CT scan slice; 512x512 px; Pelvis; Slice 66 of 427 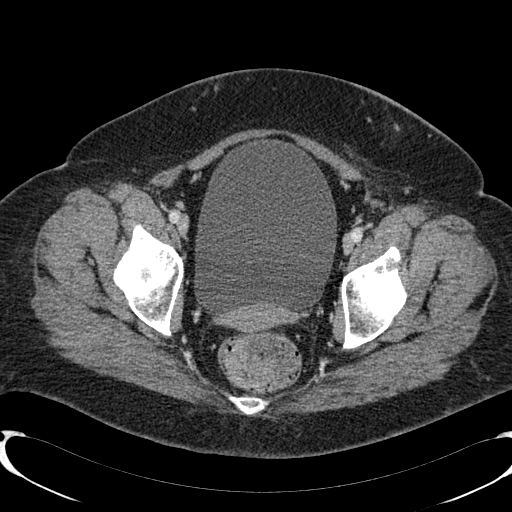

Annotated regions:
* urinary bladder: 195 139 336 310